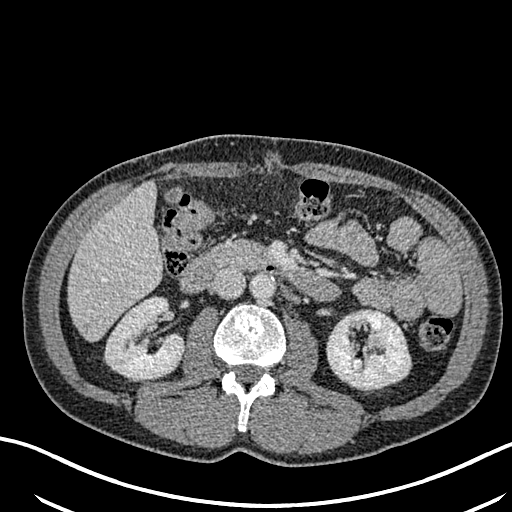

CT scan slice; Abdomen; Image size 512x512
liver lesion: 78, 323, 94, 336 | liver: 68, 182, 161, 340 | kidney: 105, 298, 183, 378; 327, 310, 410, 387